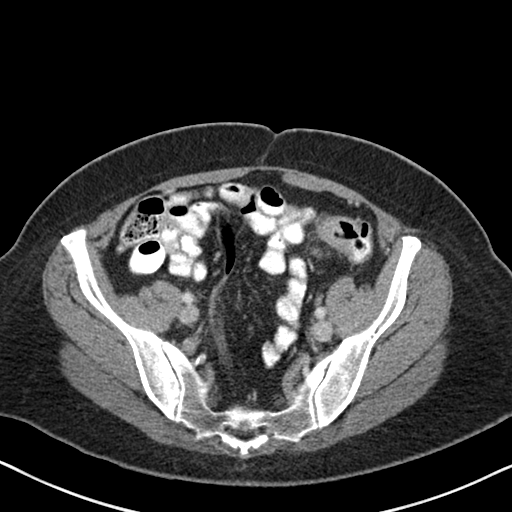
Image size 512x512 | CT slice
colon tumor: box(319, 216, 353, 256)